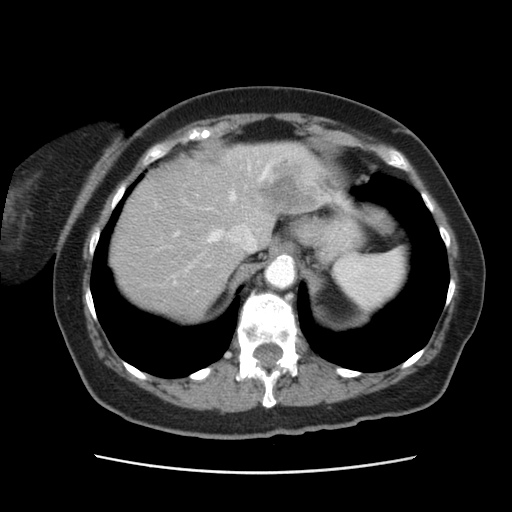
CT image
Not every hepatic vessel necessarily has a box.
Findings:
* liver tumor: [x1=257, y1=154, x2=340, y2=211]
* hepatic vessel: [x1=209, y1=230, x2=221, y2=241], [x1=225, y1=219, x2=259, y2=251], [x1=176, y1=233, x2=177, y2=234], [x1=230, y1=193, x2=235, y2=200]